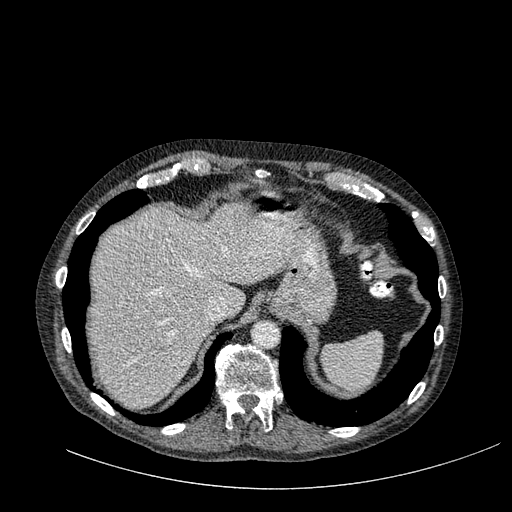
CT image; Abdomen

Liver at box=[91, 203, 292, 407].